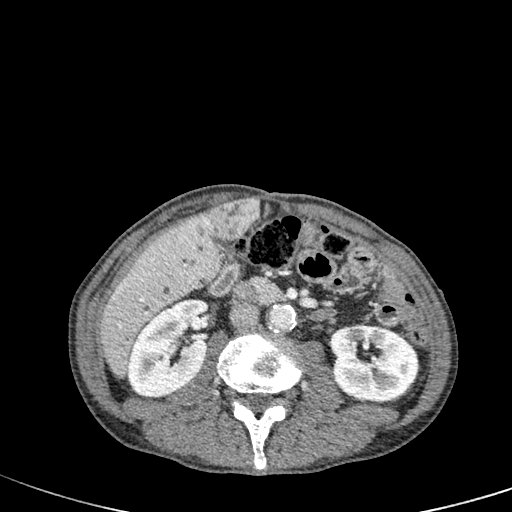
CT image, Liver

Liver lesion: (x1=202, y1=198, x2=259, y2=239).
Liver: (x1=100, y1=209, x2=221, y2=378).
Kidney: (x1=128, y1=300, x2=207, y2=396), (x1=331, y1=326, x2=417, y2=400).